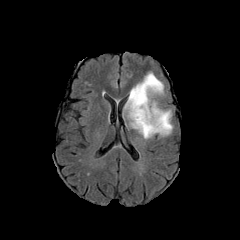
FLAIR magnetic resonance.
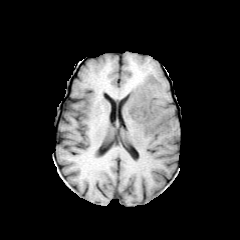
T1-weighted MR.
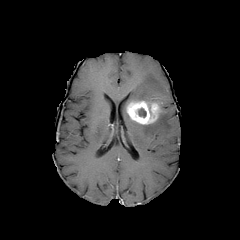
Same slice, post-contrast T1-weighted MRI.
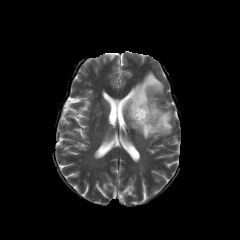
T2-weighted MR image of the same slice.
non-enhancing tumor core: 138, 109, 146, 117 | edema: 128, 72, 163, 101; 130, 110, 173, 139 | enhancing tumor: 125, 99, 161, 124